Slice 84 of 155
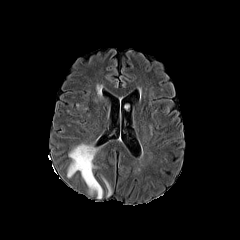
FLAIR MRI.
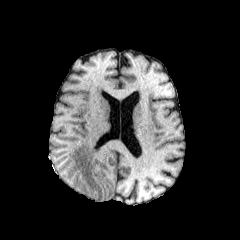
Same slice, T1-weighted MR.
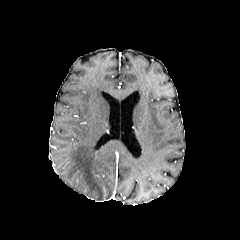
Same slice, post-contrast T1-weighted magnetic resonance.
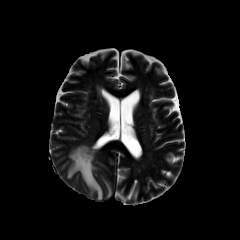
Same slice, T2-weighted magnetic resonance.
2 edema regions are bounded by [67, 143, 102, 199], [102, 177, 110, 196].